Head
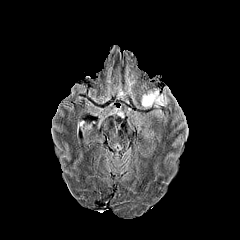
FLAIR MRI.
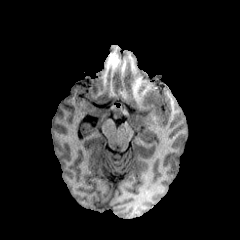
T1-weighted MR.
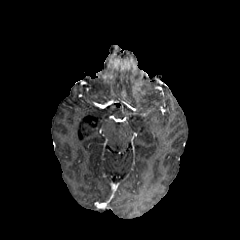
Post-contrast T1-weighted MRI.
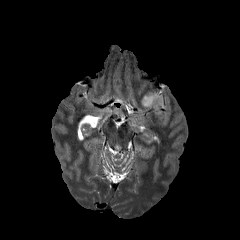
T2-weighted MRI.
Findings:
* edema: bbox=[142, 90, 168, 112]